CT | 512x512 px | Slice index 288 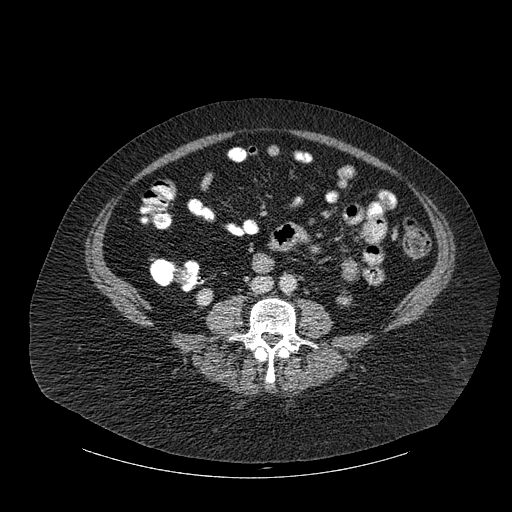 The kidney is bounded by [197,289,211,304]. The bone is bounded by [233,298,310,382].